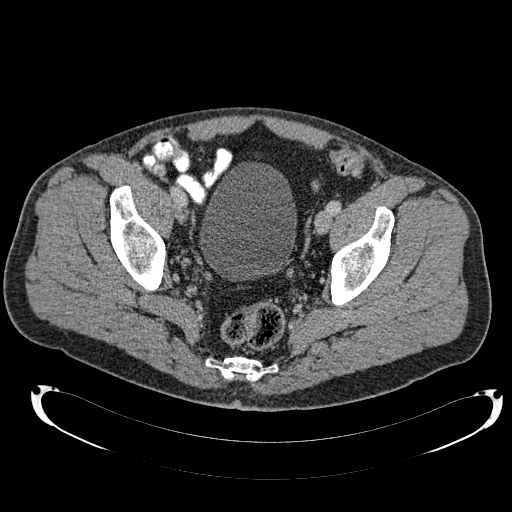

CT scan slice. <segmentation>
  <urinary_bladder>bbox(199, 162, 296, 280)</urinary_bladder>
</segmentation>